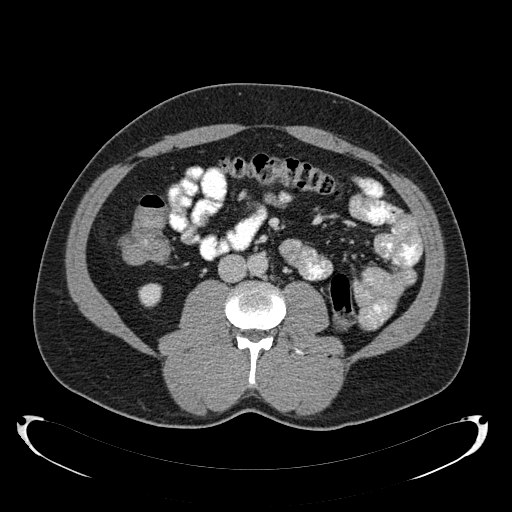 CT. 512x512 px. Abdomen. kidney:
  - box=[139, 284, 160, 305]